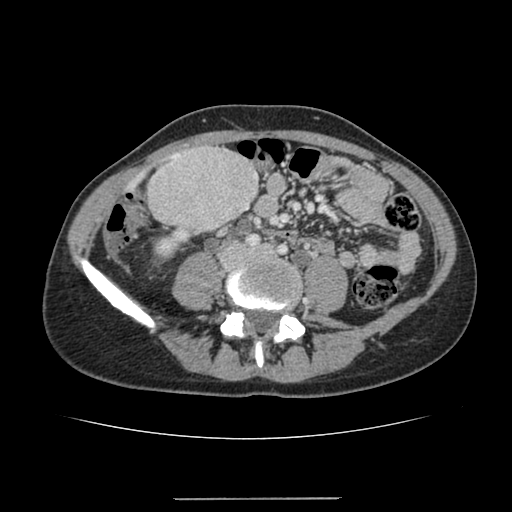 512x512. Computed tomography. Findings:
• liver: [x1=125, y1=172, x2=146, y2=193]
• kidney: [x1=175, y1=230, x2=186, y2=238]
• liver lesion: [x1=148, y1=146, x2=258, y2=230]